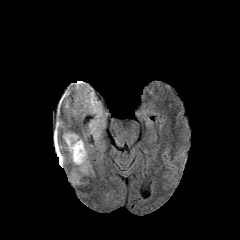
FLAIR MR.
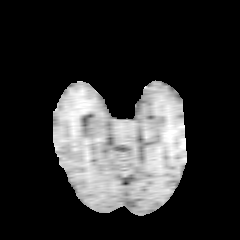
T1-weighted MRI of the same slice.
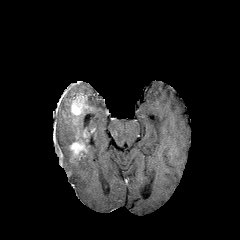
Post-contrast T1-weighted MRI of the same slice.
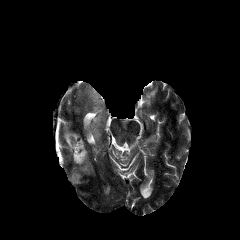
Same slice, T2-weighted MR image.
Brain.
- edema: x1=54 y1=122 x2=100 y2=173, x1=94 y1=102 x2=101 y2=116
- enhancing tumor: x1=69 y1=137 x2=85 y2=159